Field of view 240x240 mm. Image size 240x240. Brain. Slice 121/155.
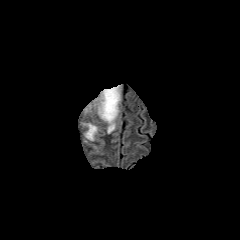
FLAIR MR.
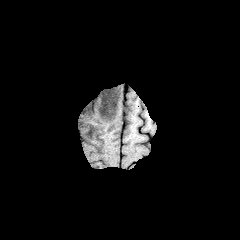
T1-weighted magnetic resonance of the same slice.
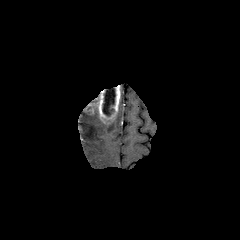
Post-contrast T1-weighted MRI of the same slice.
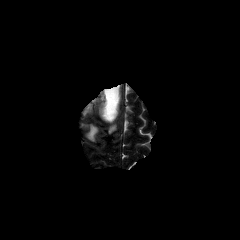
T2-weighted MR image.
non-enhancing_tumor_core:
  - (103, 87, 115, 116)
edema:
  - (107, 100, 120, 134)
  - (81, 122, 100, 141)
enhancing_tumor:
  - (83, 85, 120, 123)